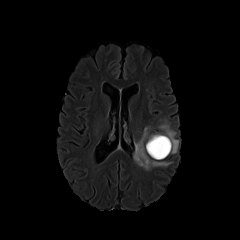
FLAIR MRI.
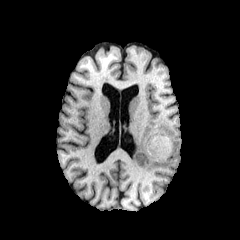
T1-weighted MR image.
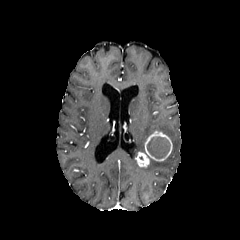
Post-contrast T1-weighted MR image.
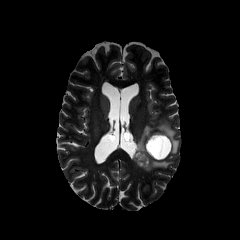
T2-weighted magnetic resonance.
edema: <box>143,158,173,171</box>, <box>134,117,178,153</box> | non-enhancing tumor core: <box>146,136,170,159</box> | enhancing tumor: <box>135,151,149,168</box>, <box>144,130,172,161</box>